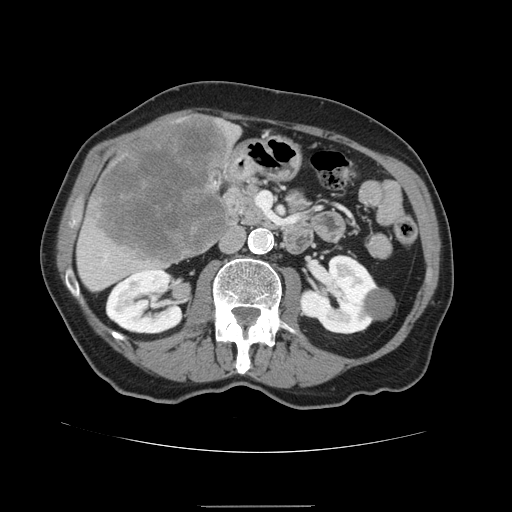

CT scan slice
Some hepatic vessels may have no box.
liver tumor: (x1=96, y1=118, x2=230, y2=264)